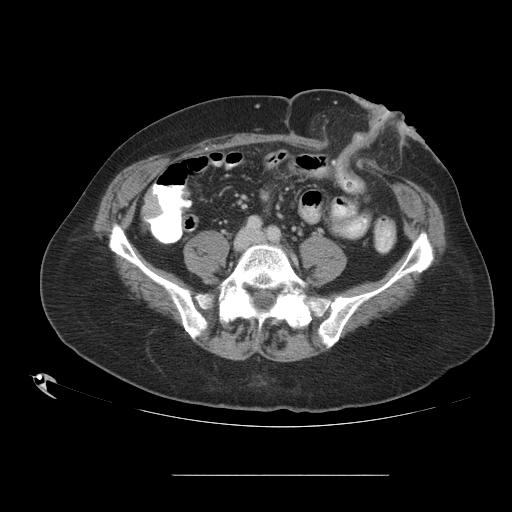 Computed tomography
colon tumor: (141,190,161,218)